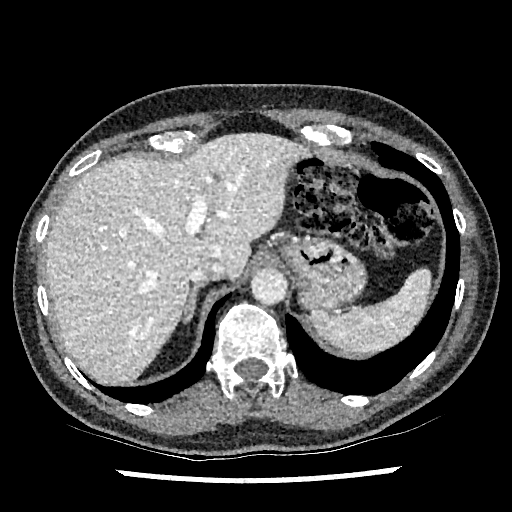 Computed tomography
• liver: x1=46 y1=134 x2=311 y2=384
• liver lesion: x1=213 y1=174 x2=220 y2=182